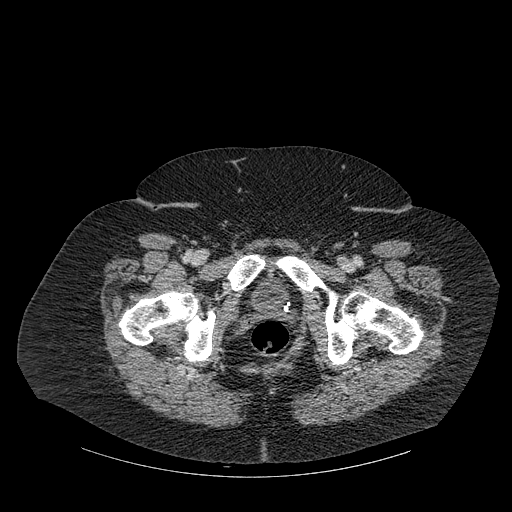

CT image.
bone:
  - <bbox>119, 291, 215, 361</bbox>
  - <bbox>227, 255, 265, 290</bbox>
  - <bbox>276, 256, 423, 364</bbox>